Field of view 478x478 mm. CT. Abdomen. Slice 110 of 168.
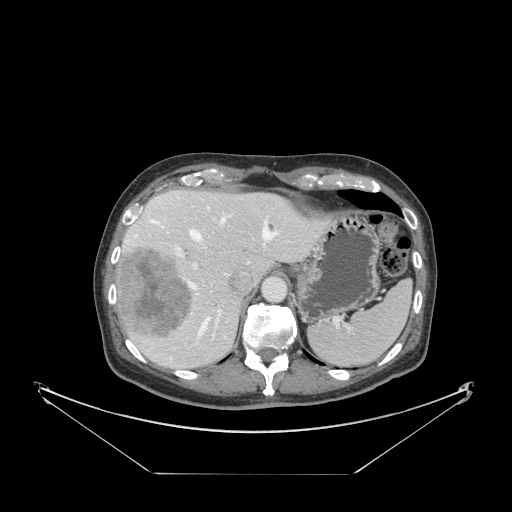

spleen:
  - (307,279,412,366)